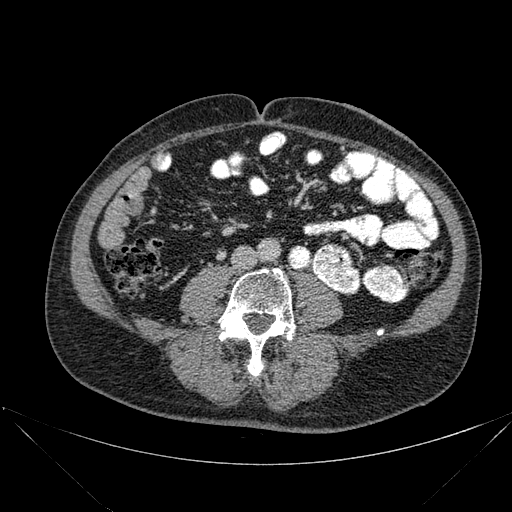 CT slice

The bone is at (left=218, top=268, right=295, bottom=376).